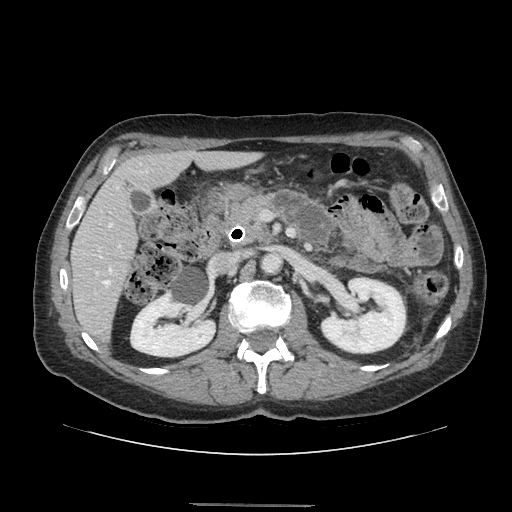 CT

Pancreas: bounding box {"x1": 221, "y1": 196, "x2": 269, "y2": 242}.